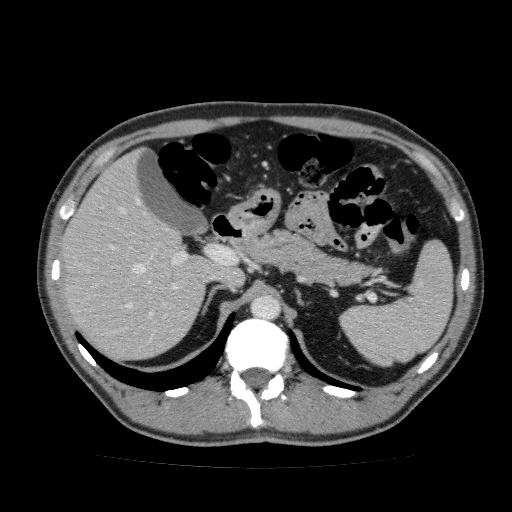

512x512 px | Computed tomography

The liver is bounded by [60,147,245,361].